Abdomen, CT image, 512x512 px
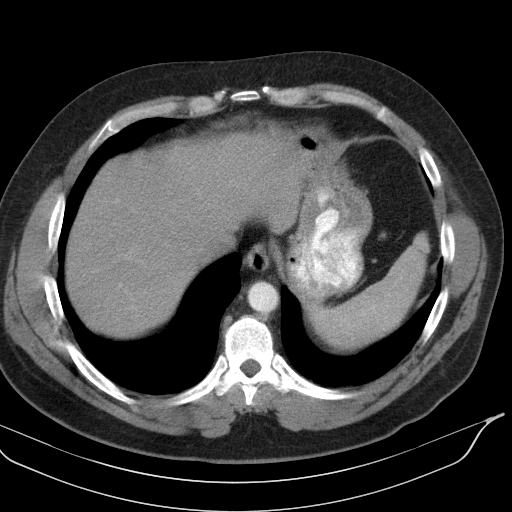
{"spleen": ["box=[307, 234, 428, 350]"]}